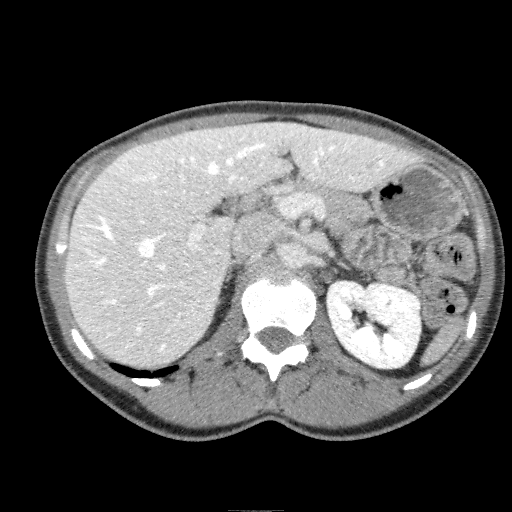

CT scan slice. Image size 512x512.

The liver lies within 65, 121, 420, 367. The kidney is bounded by 327, 282, 420, 367.